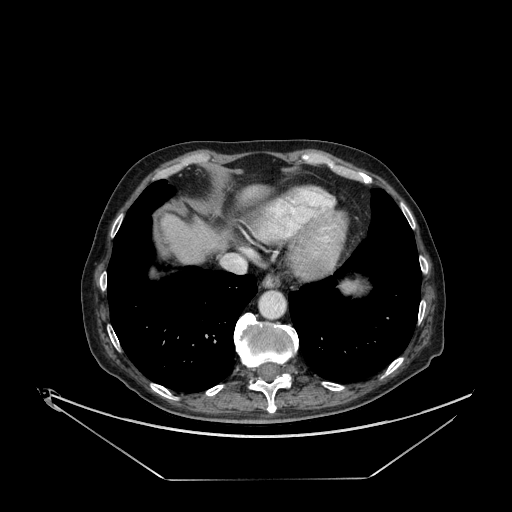

Liver | CT image
Liver — 243 187 264 198, 162 213 230 262.